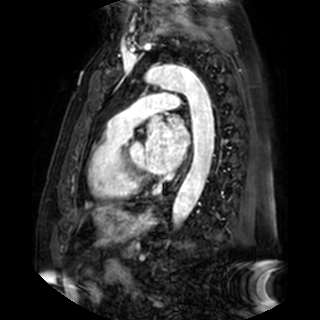 Heart | Magnetic resonance

{"left_atrium": ["145:117:189:173"]}